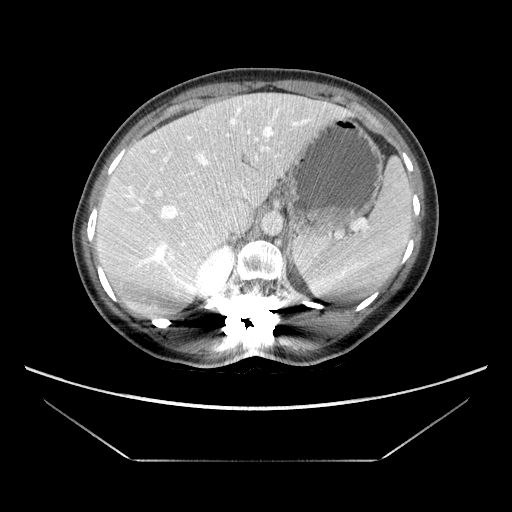
CT slice
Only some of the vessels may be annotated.
- hepatic vessel: (x1=199, y1=156, x2=206, y2=164), (x1=265, y1=128, x2=270, y2=135), (x1=221, y1=201, x2=243, y2=228), (x1=197, y1=223, x2=202, y2=227), (x1=159, y1=205, x2=184, y2=221), (x1=134, y1=235, x2=141, y2=240), (x1=145, y1=227, x2=166, y2=254)